Slice index 75; Image width 240 mm
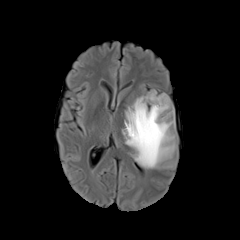
FLAIR MRI.
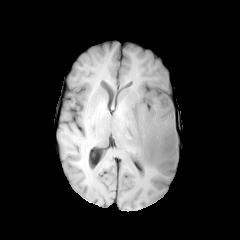
T1-weighted MR image.
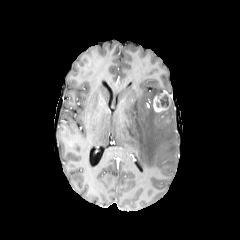
Post-contrast T1-weighted magnetic resonance of the same slice.
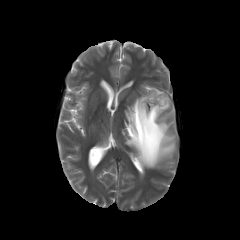
T2-weighted magnetic resonance.
non-enhancing tumor core: [154,92,171,111] | edema: [121,88,178,170] | enhancing tumor: [153,97,165,111]